Computed tomography. 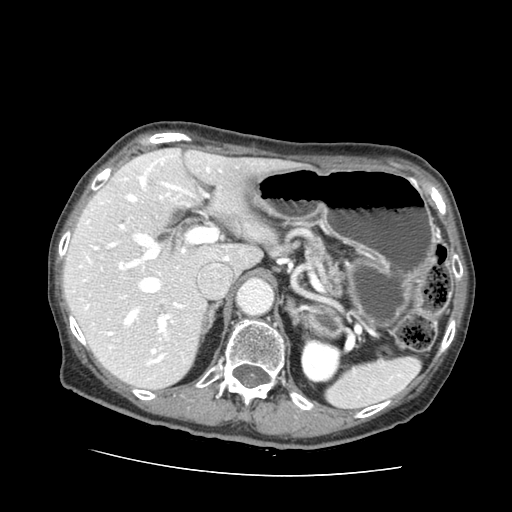
The pancreas is bounded by <bbox>304, 231, 348, 298</bbox>.